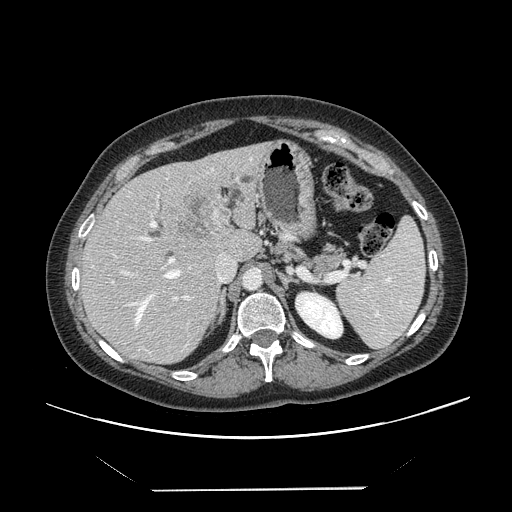

CT scan slice; Liver
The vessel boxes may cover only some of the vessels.
- hepatic vessel: [215, 252, 235, 283], [111, 281, 113, 284], [168, 257, 174, 264], [157, 194, 158, 202], [121, 270, 131, 276], [129, 291, 155, 326], [182, 296, 191, 300], [139, 237, 151, 241], [172, 297, 178, 301], [149, 213, 156, 227], [163, 268, 181, 279]
- liver tumor: [172, 189, 225, 247]